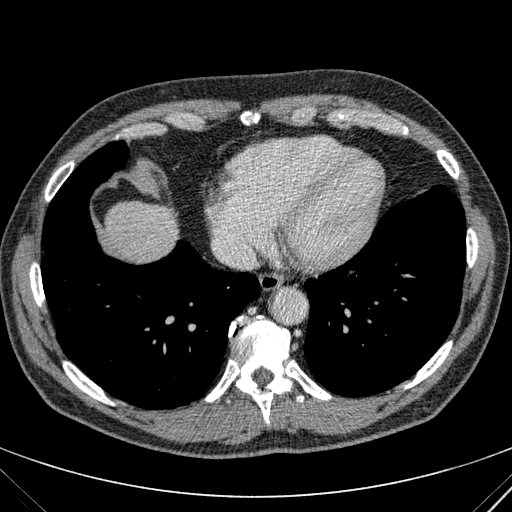

CT
Annotated regions:
• liver: <box>105,202,176,260</box>